Image width 240 mm | Slice index 99 | Image size 240x240 | Brain
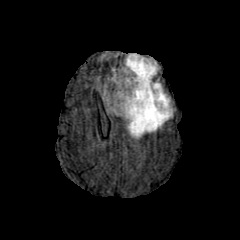
FLAIR MR.
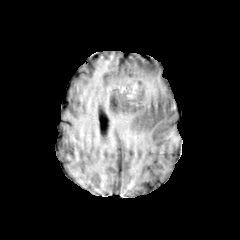
T1-weighted MRI.
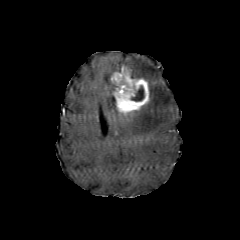
Post-contrast T1-weighted MRI.
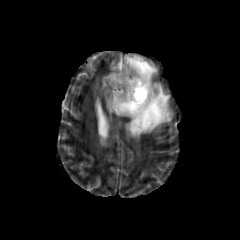
Same slice, T2-weighted magnetic resonance.
Findings:
* edema: <bbox>106, 96, 119, 115</bbox>, <bbox>122, 53, 172, 138</bbox>
* non-enhancing tumor core: <bbox>132, 85, 144, 101</bbox>
* enhancing tumor: <bbox>111, 65, 149, 114</bbox>